Medial temporal lobe. Slice 29 of 38. MR image. Image width 34 mm.

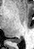
<segmentation>
  <posterior_hippocampus>(left=8, top=38, right=21, bottom=42)</posterior_hippocampus>
</segmentation>